512x512 px | CT scan slice

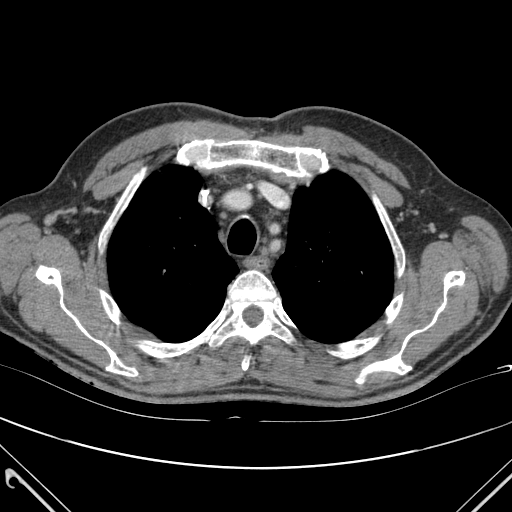

Bone — rect(242, 358, 248, 369); rect(331, 338, 378, 358); rect(139, 271, 295, 357); rect(356, 271, 464, 383); rect(177, 139, 328, 176); rect(99, 168, 145, 242); rect(100, 290, 119, 323); rect(374, 197, 404, 276); rect(386, 294, 402, 322); rect(36, 266, 137, 376).
Lung — rect(272, 170, 393, 343); rect(107, 165, 238, 342).